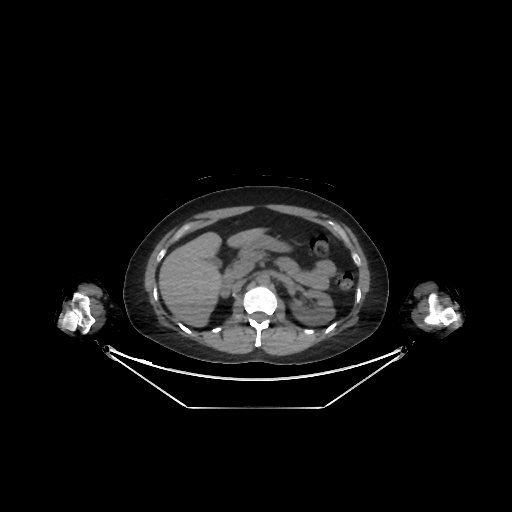

Abdomen, CT scan slice
Annotated regions:
* kidney: 289,287,335,325
* liver: 159,232,225,326; 228,228,263,253